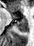 Hippocampus; MRI slice
<segmentation>
  <anterior_hippocampus>[x1=12, y1=16, x2=16, y2=19], [x1=21, y1=18, x2=26, y2=20]</anterior_hippocampus>
  <posterior_hippocampus>[x1=17, y1=21, x2=28, y2=32]</posterior_hippocampus>
</segmentation>